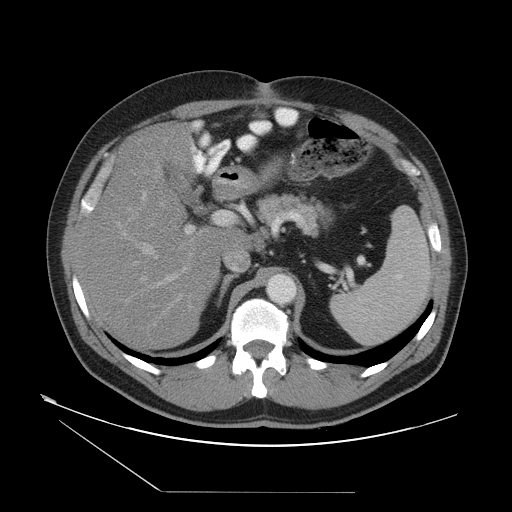

512x512 px; CT
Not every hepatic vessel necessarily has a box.
hepatic_vessel:
  - 154,256,156,258
  - 175,294,182,301
  - 182,268,185,272
  - 190,148,193,152
  - 140,276,145,281
  - 136,243,152,254
  - 151,274,177,287
  - 153,323,154,325